Abdomen | Image width 407 mm | CT image | Slice 298/463

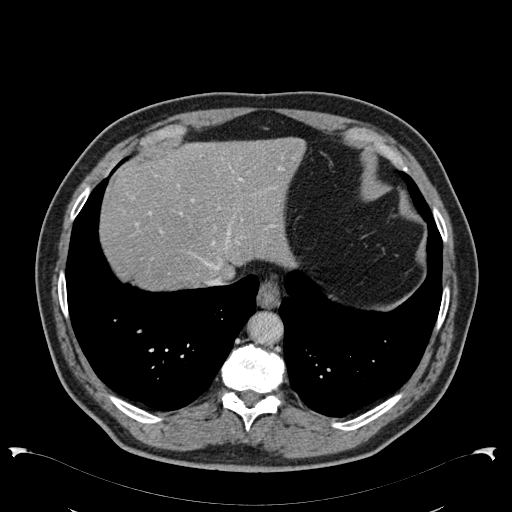

{"liver": ["[101, 138, 306, 288]"]}